CT scan slice. Slice index 30.

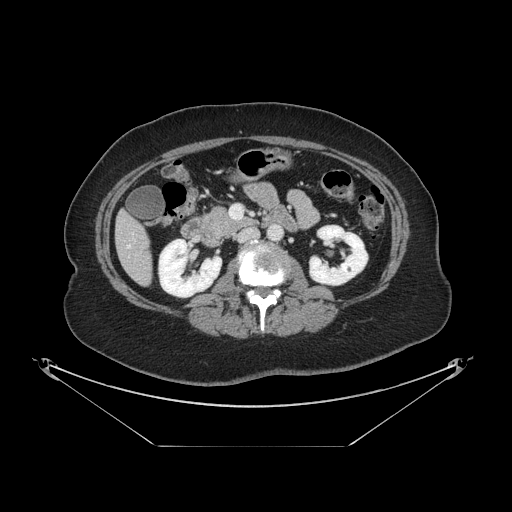
Pancreas: 208, 207, 253, 237.